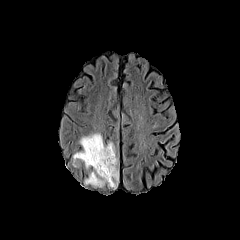
FLAIR MRI.
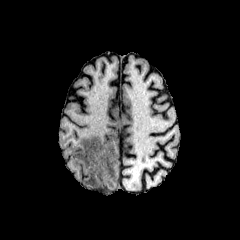
T1-weighted MR image.
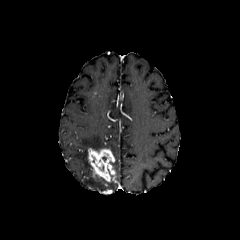
Same slice, post-contrast T1-weighted magnetic resonance.
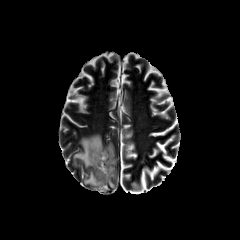
Same slice, T2-weighted MR.
Findings:
- edema: region(73, 134, 103, 170); region(85, 176, 117, 189)
- enhancing tumor: region(87, 148, 118, 182)